Computed tomography, Liver

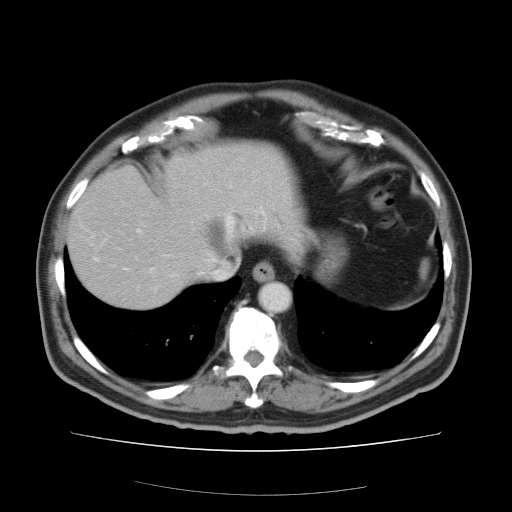 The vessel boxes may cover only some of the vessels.
Hepatic vessel: {"x1": 124, "y1": 268, "x2": 126, "y2": 269}, {"x1": 225, "y1": 208, "x2": 234, "y2": 237}, {"x1": 94, "y1": 257, "x2": 97, "y2": 260}, {"x1": 196, "y1": 270, "x2": 203, "y2": 274}.